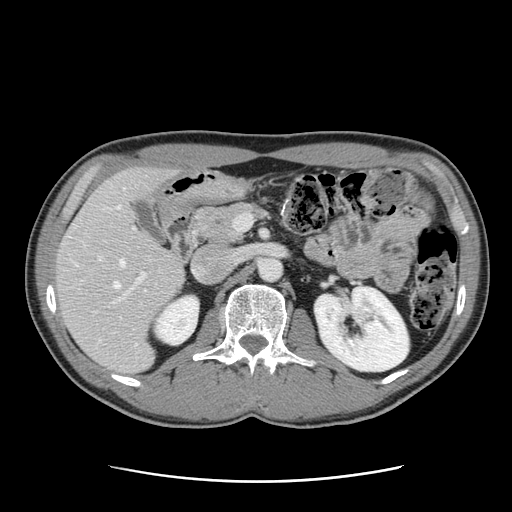
CT slice | Liver

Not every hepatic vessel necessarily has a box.
Hepatic vessel — [97, 256, 101, 259], [135, 343, 136, 344], [112, 272, 145, 303], [74, 262, 76, 265], [119, 259, 123, 265], [132, 227, 134, 229], [117, 206, 119, 208], [114, 282, 119, 287].